512x512 | Abdomen | CT image

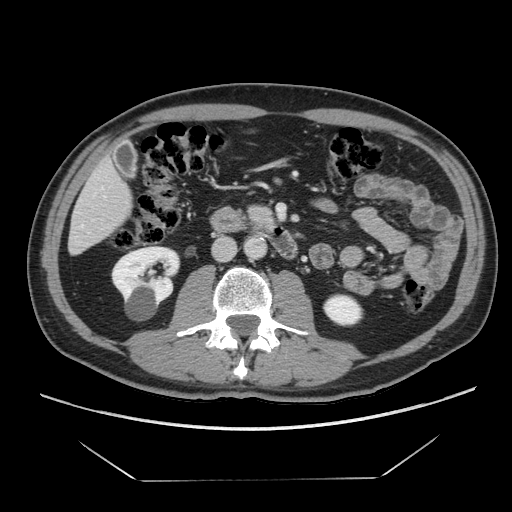

The pancreas appears at 249:207:273:223.